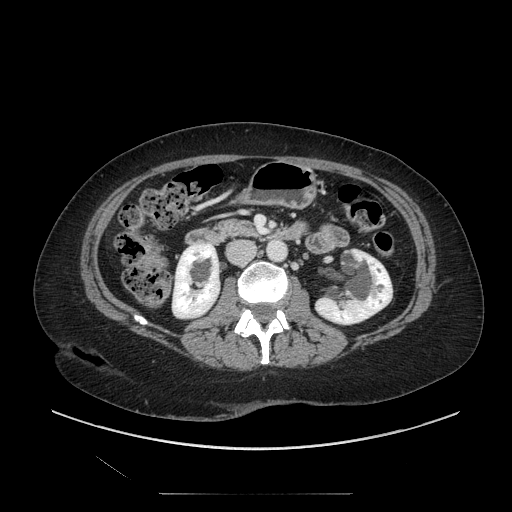
512x512; CT
{
  "pancreas": [
    "bbox=[216, 220, 258, 238]"
  ]
}